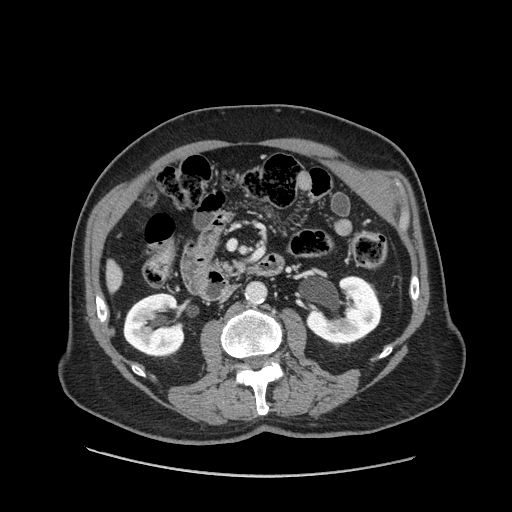
Abdomen; CT

pancreas:
  - <box>222,265,233,271</box>